CT slice. Abdomen.

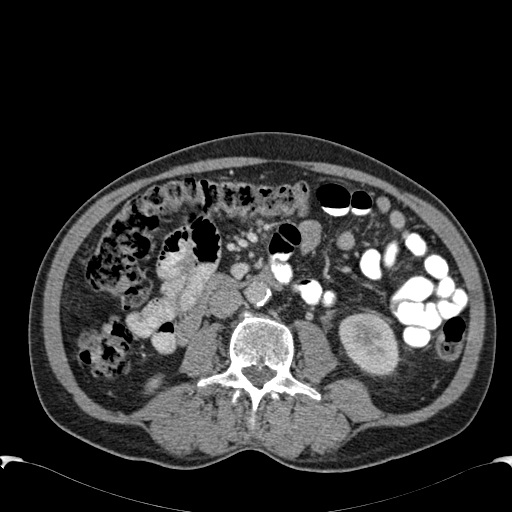 Kidney: bounding box [x1=339, y1=315, x2=398, y2=374], [x1=149, y1=379, x2=157, y2=387].